MR
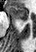

Posterior hippocampus = (left=22, top=22, right=23, bottom=24).
Anterior hippocampus = (left=8, top=5, right=27, bottom=21).